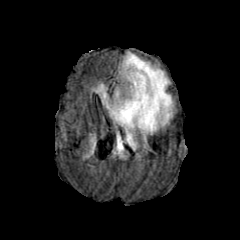
FLAIR MR.
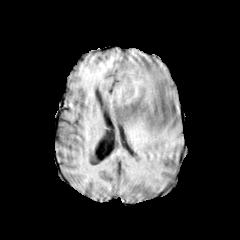
Same slice, T1-weighted MR image.
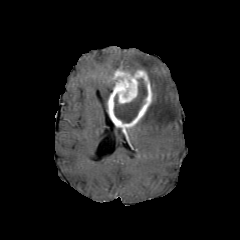
Post-contrast T1-weighted MR.
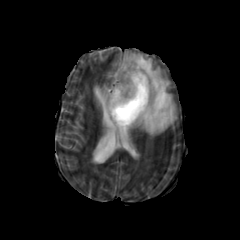
T2-weighted MRI.
Brain
edema:
  - 116 132 123 150
  - 121 51 173 144
  - 97 84 108 108
non-enhancing_tumor_core:
  - 114 78 147 123
enhancing_tumor:
  - 107 65 152 128